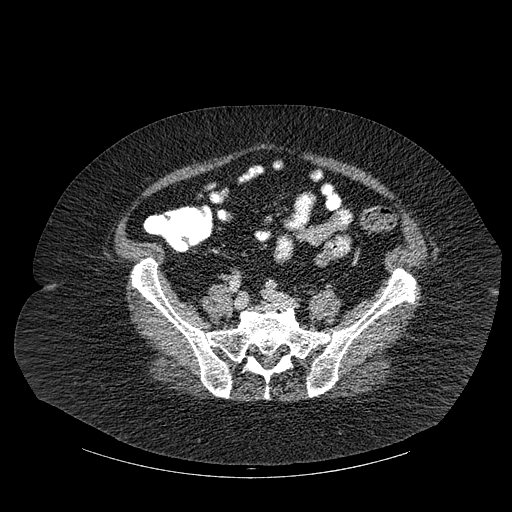 Image size 512x512, CT slice

The bone appears at box(131, 258, 415, 397).